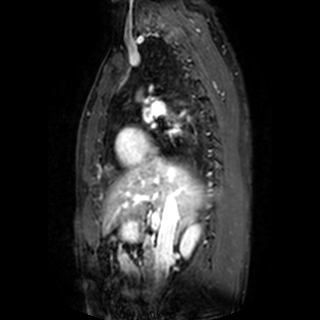 320x320, Heart, MR
Left atrium — [145,112,152,122].